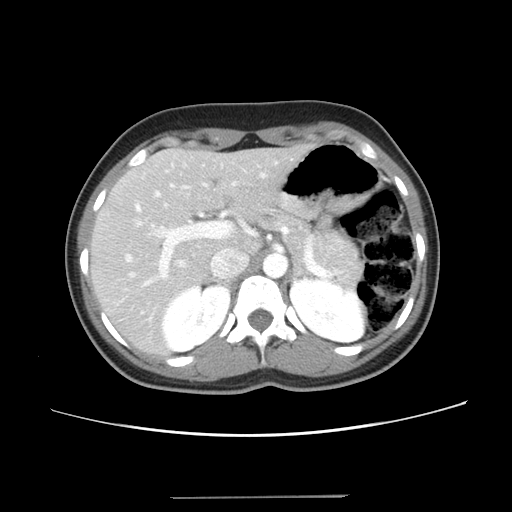

Computed tomography; Image size 512x512; Liver
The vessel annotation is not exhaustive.
{"hepatic_vessel": ["rect(177, 261, 184, 266)", "rect(261, 173, 265, 177)", "rect(130, 273, 134, 277)", "rect(152, 224, 154, 226)", "rect(126, 255, 131, 261)", "rect(144, 227, 189, 285)", "rect(156, 192, 160, 196)", "rect(137, 222, 142, 225)", "rect(136, 205, 141, 211)", "rect(165, 204, 167, 206)", "rect(183, 187, 186, 188)", "rect(171, 184, 174, 187)", "rect(204, 184, 207, 186)", "rect(233, 182, 236, 185)"], "liver_tumor": ["rect(221, 197, 234, 206)"]}